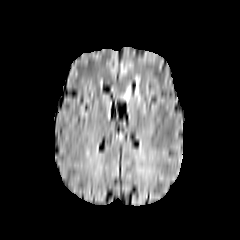
FLAIR magnetic resonance.
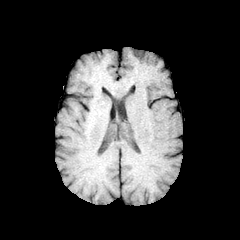
Same slice, T1-weighted MR image.
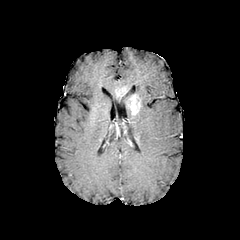
Post-contrast T1-weighted MRI.
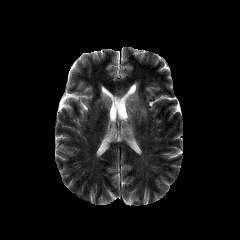
T2-weighted magnetic resonance.
Head
Enhancing tumor: box(129, 94, 140, 114).
Edema: box(123, 88, 130, 104).